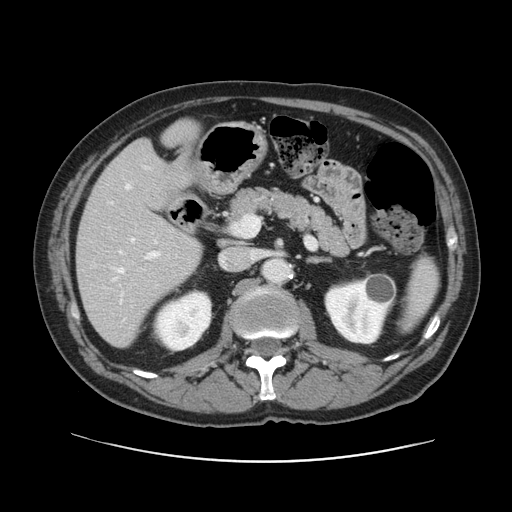

Image size 512x512, CT
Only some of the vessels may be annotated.
{"hepatic_vessel": ["rect(131, 238, 133, 240)", "rect(121, 292, 122, 295)", "rect(126, 185, 129, 188)", "rect(119, 251, 122, 253)", "rect(114, 268, 123, 272)", "rect(110, 202, 112, 203)", "rect(146, 252, 158, 258)", "rect(113, 277, 116, 280)"]}